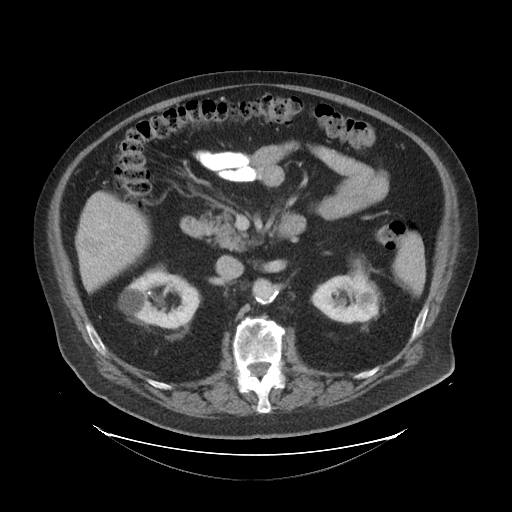
Abdomen; CT image; 512x512
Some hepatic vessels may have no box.
Liver tumor: [78,239,103,253].